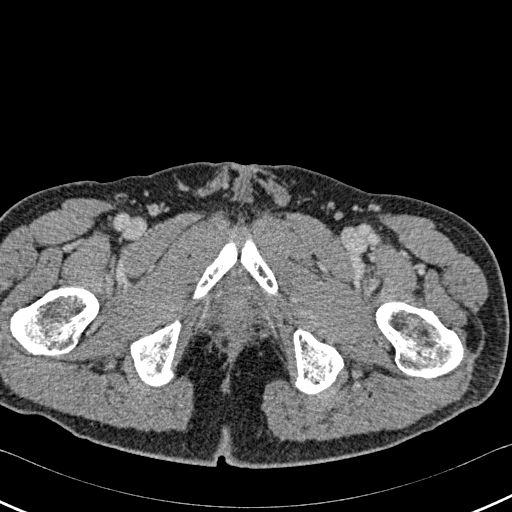
CT.

6 bone regions appear at (x1=6, y1=287, x2=98, y2=354), (x1=241, y1=238, x2=277, y2=295), (x1=376, y1=302, x2=462, y2=377), (x1=193, y1=240, x2=237, y2=299), (x1=293, y1=329, x2=343, y2=393), (x1=131, y1=320, x2=180, y2=385).